Image size 512x512 | Slice 277 of 689 | CT | Image width 360 mm 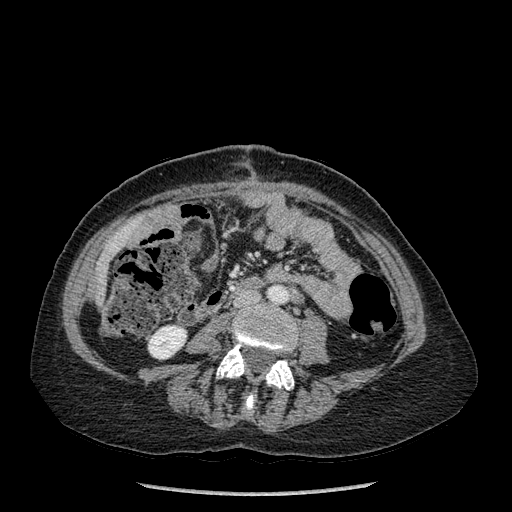
The kidney is at bbox=[148, 326, 186, 358]. 2 liver regions appear at bbox=[96, 232, 126, 305]; bbox=[123, 222, 135, 233]. 3 bone regions are bounded by bbox=[216, 303, 297, 378]; bbox=[244, 393, 254, 414]; bbox=[263, 360, 293, 389].